CT scan slice. Slice 380/761.
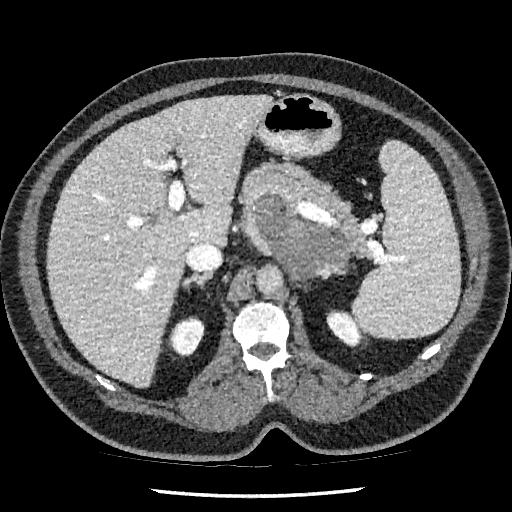
* kidney: 171, 319, 203, 354; 328, 313, 359, 344
* liver: 47, 95, 271, 386